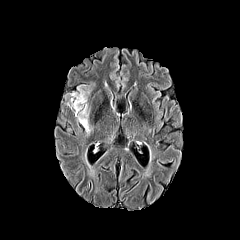
FLAIR MR image.
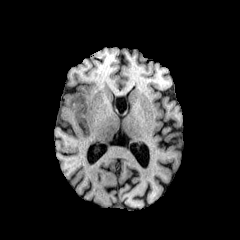
Same slice, T1-weighted MR image.
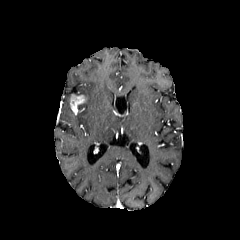
Post-contrast T1-weighted magnetic resonance.
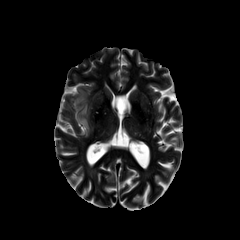
Same slice, T2-weighted magnetic resonance.
The enhancing tumor is bounded by region(69, 94, 87, 115). 2 edema regions are bounded by region(77, 85, 89, 97); region(76, 101, 94, 137).